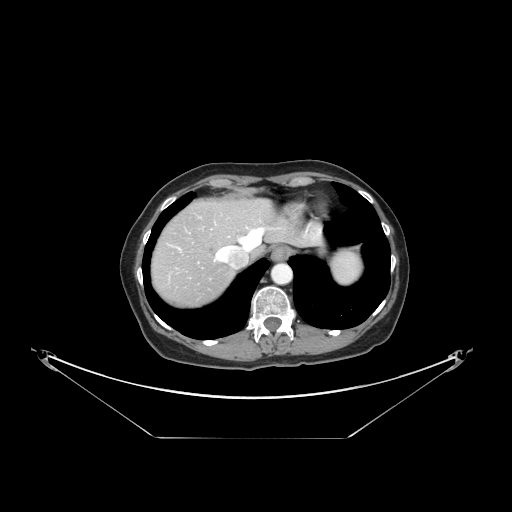
CT image
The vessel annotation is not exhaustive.
<segmentation>
  <liver_tumor><box>208,245,215,253</box></liver_tumor>
  <hepatic_vessel><box>240,229,262,249</box></hepatic_vessel>
</segmentation>